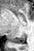 MRI.
The posterior hippocampus appears at x1=9, y1=35, x2=24, y2=43.